CT scan slice.

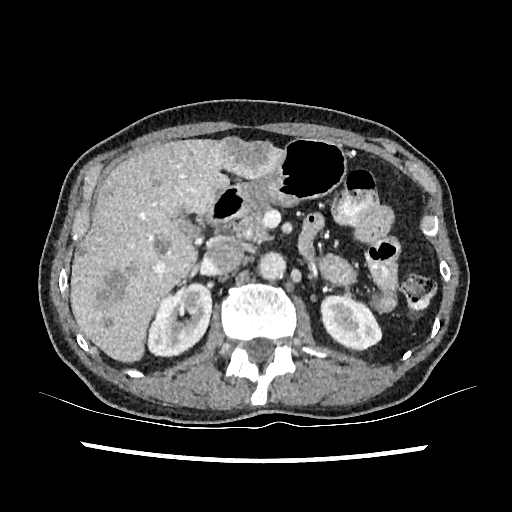 Findings:
- liver: <box>71,140,282,360</box>
- hepatic lesion: <box>214,187,222,197</box>, <box>77,247,84,255</box>, <box>154,234,171,254</box>, <box>220,138,272,167</box>, <box>125,267,136,275</box>, <box>96,268,125,303</box>, <box>103,318,113,328</box>
- kidney: <box>148,284,211,357</box>, <box>321,296,381,349</box>